CT scan slice | Slice 101 of 565 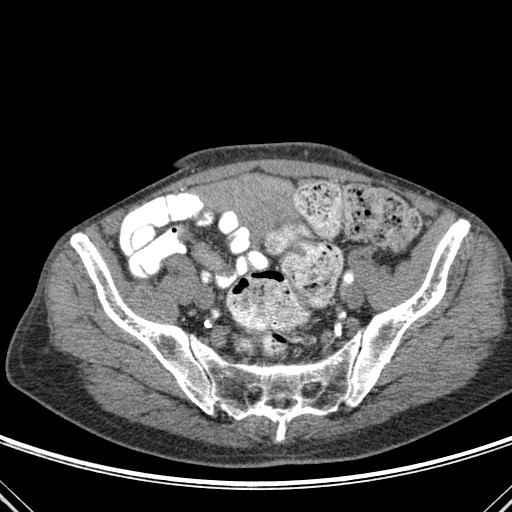

Annotated regions:
• bone: <bbox>70, 219, 469, 440</bbox>